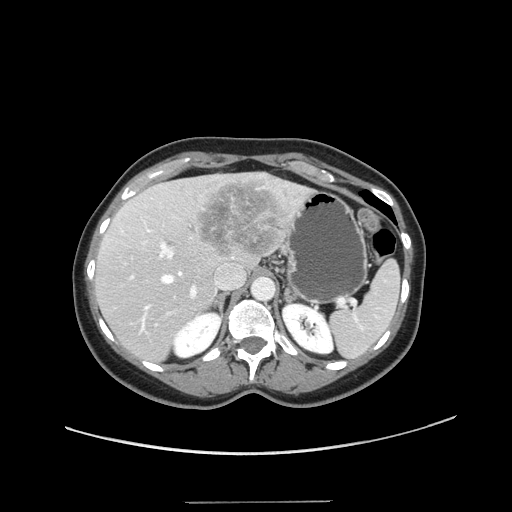
Computed tomography; Abdomen
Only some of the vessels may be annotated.
8 hepatic vessel regions appear at [179, 272, 181, 274], [131, 276, 132, 277], [163, 275, 173, 281], [148, 229, 150, 230], [141, 306, 148, 331], [191, 287, 195, 295], [159, 243, 172, 257], [215, 263, 243, 288]. The liver tumor is at [187, 175, 286, 260].